FLAIR MRI.
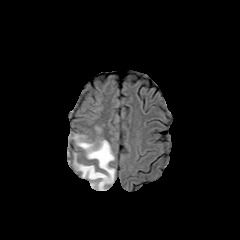
T1-weighted MR image.
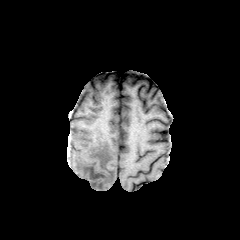
Post-contrast T1-weighted magnetic resonance.
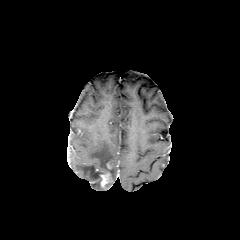
T2-weighted MR.
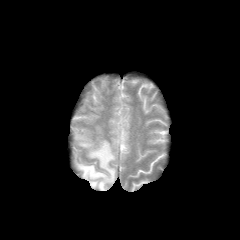
Image size 240x240
enhancing tumor: (100,173,109,186) | edema: (73,134,116,190) | non-enhancing tumor core: (95,170,109,185)